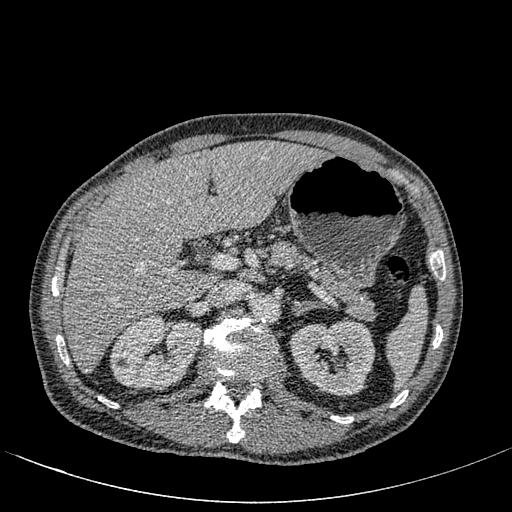
CT slice, 512x512
Segmented structures:
* kidney: rect(290, 321, 374, 395); rect(110, 315, 201, 389)
* liver: rect(62, 142, 331, 374)